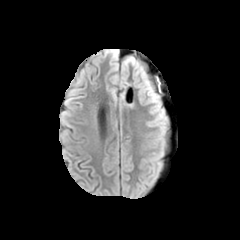
FLAIR MRI.
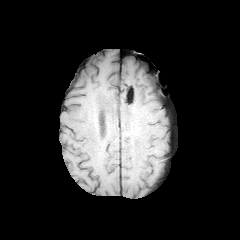
T1-weighted magnetic resonance.
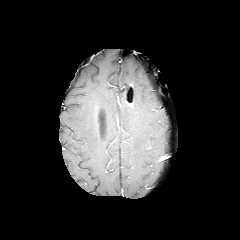
Same slice, post-contrast T1-weighted MR image.
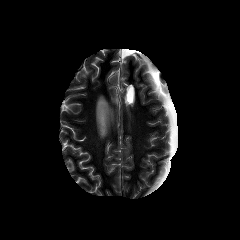
T2-weighted magnetic resonance of the same slice.
2 edema regions are located at box=[142, 72, 160, 113]; box=[151, 113, 166, 129].